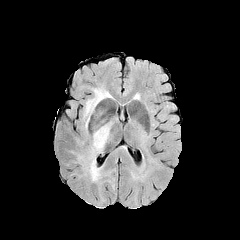
FLAIR MR.
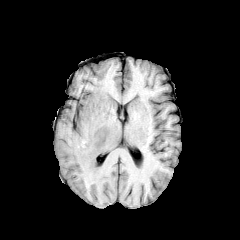
Same slice, T1-weighted MRI.
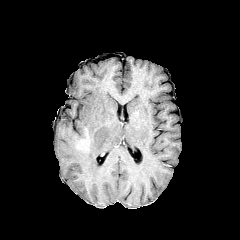
Post-contrast T1-weighted magnetic resonance.
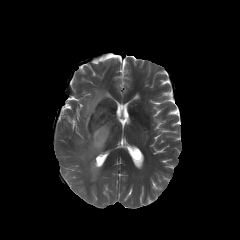
T2-weighted MRI.
240x240 px | Brain
2 edema regions are bounded by region(78, 122, 112, 182); region(82, 85, 113, 130).